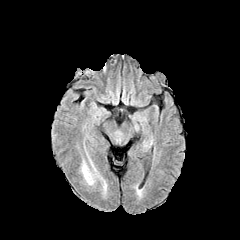
FLAIR MRI.
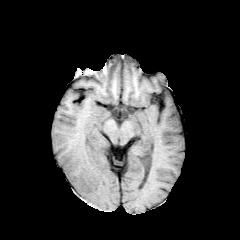
T1-weighted MRI of the same slice.
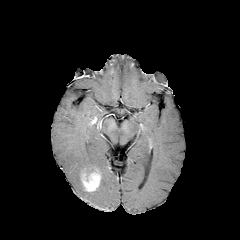
Post-contrast T1-weighted MRI of the same slice.
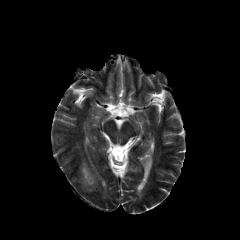
T2-weighted MR of the same slice.
Enhancing tumor = 82,172,99,191.
Edema = 81,160,90,177.